FLAIR MR.
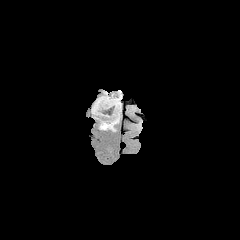
T1-weighted MRI.
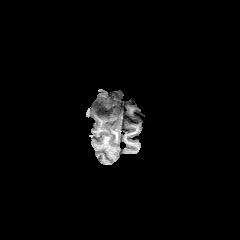
Post-contrast T1-weighted MR.
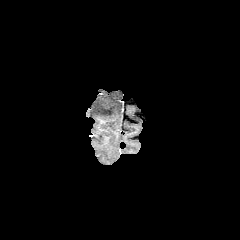
T2-weighted magnetic resonance.
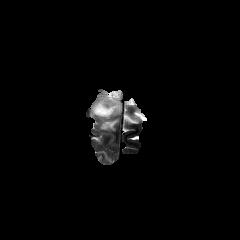
240x240
{
  "edema": [
    "x1=91 y1=92 x2=121 y2=115",
    "x1=108 y1=112 x2=120 y2=123"
  ],
  "non-enhancing_tumor_core": [
    "x1=96 y1=104 x2=119 y2=120",
    "x1=101 y1=120 x2=115 y2=129"
  ]
}